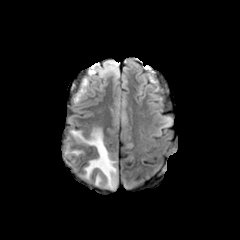
FLAIR MR.
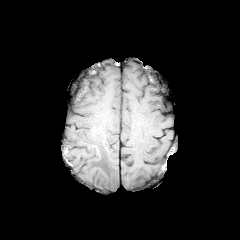
Same slice, T1-weighted MR image.
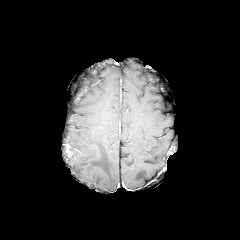
Post-contrast T1-weighted MR image of the same slice.
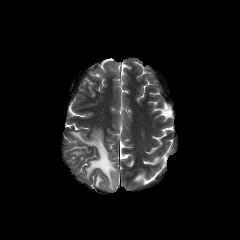
T2-weighted MR.
Brain
Edema at 70,128,118,189; 102,66,119,77.